CT image. Slice index 40.

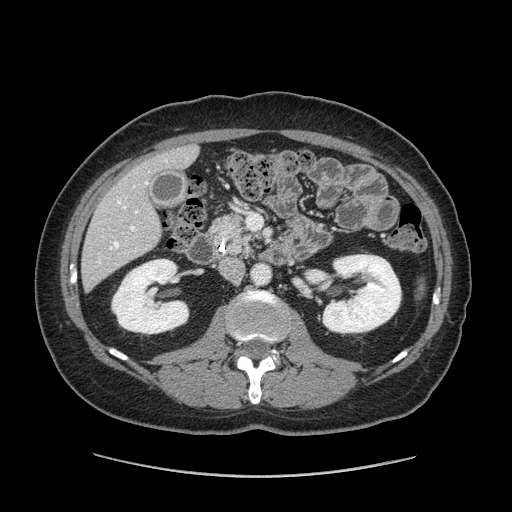 The pancreas is located at <box>209,215,249,255</box>.